FLAIR magnetic resonance.
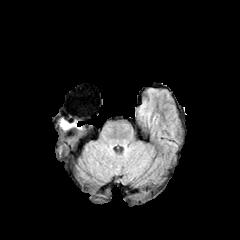
T1-weighted magnetic resonance.
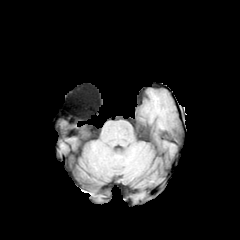
Post-contrast T1-weighted MR image.
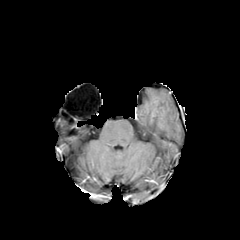
T2-weighted magnetic resonance.
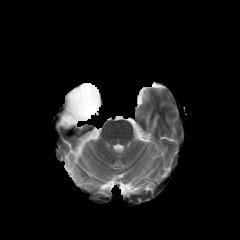
Brain
Edema — <box>60,121,76,129</box>.